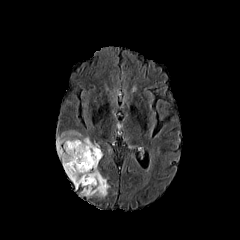
FLAIR MR image.
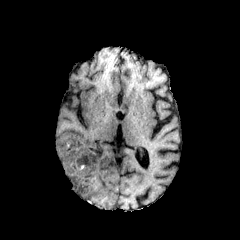
Same slice, T1-weighted MRI.
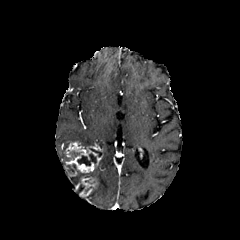
Post-contrast T1-weighted MR of the same slice.
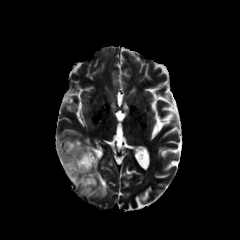
T2-weighted magnetic resonance.
Image size 240x240; Head
Edema at x1=70 y1=167 x2=109 y2=197, x1=58 y1=132 x2=93 y2=162.
Non-enhancing tumor core at x1=77 y1=152 x2=96 y2=165, x1=66 y1=163 x2=76 y2=173.
Enhancing tumor at x1=66 y1=140 x2=102 y2=173, x1=75 y1=176 x2=98 y2=196.